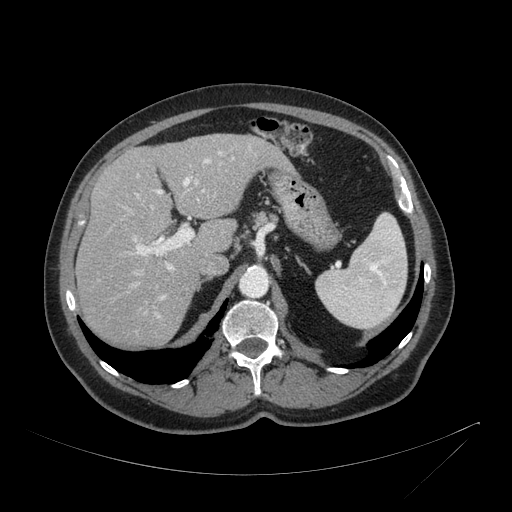 CT
Liver: bounding box rect(76, 134, 292, 346).